512x512 px. CT scan slice. Liver.
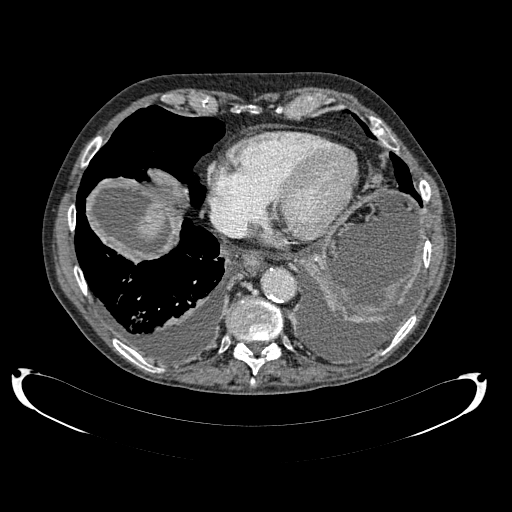

Liver: {"x1": 139, "y1": 202, "x2": 164, "y2": 235}.